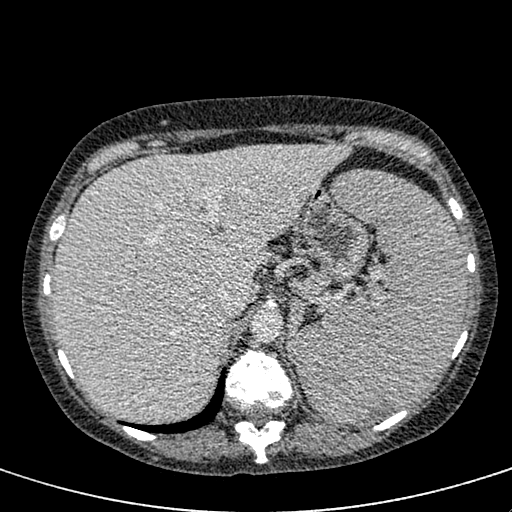

CT
Annotated regions:
• liver: 54, 145, 353, 420